CT slice | Slice 158 of 605 | 512x512 px 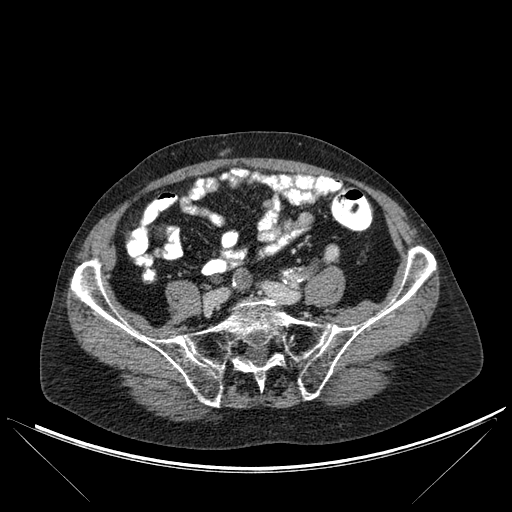 bone:
  - <bbox>232, 354, 283, 390</bbox>
  - <bbox>71, 246, 435, 406</bbox>